240x240; Head
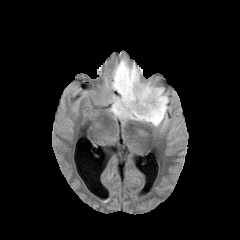
FLAIR MR.
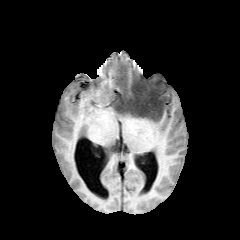
T1-weighted MR image.
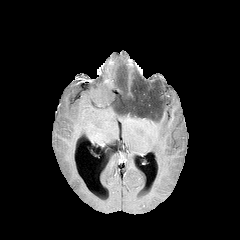
Post-contrast T1-weighted MR image of the same slice.
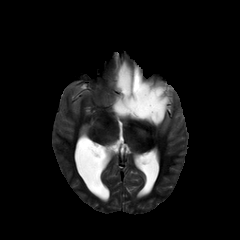
Same slice, T2-weighted MRI.
The edema is at (109, 58, 170, 128). The non-enhancing tumor core is bounded by (114, 65, 167, 122).